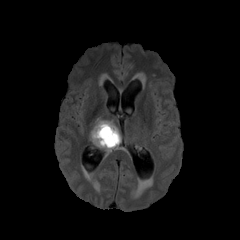
FLAIR magnetic resonance.
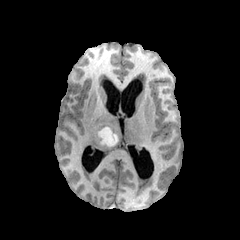
T1-weighted MR.
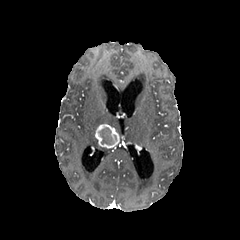
Same slice, post-contrast T1-weighted MR.
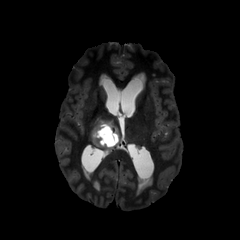
T2-weighted MR image.
240x240
Enhancing tumor = 95:123:119:148.
Non-enhancing tumor core = 98:127:117:146.
Edema = 89:118:118:148.